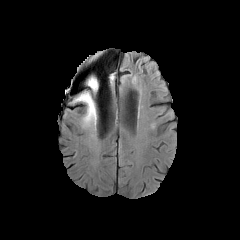
FLAIR magnetic resonance.
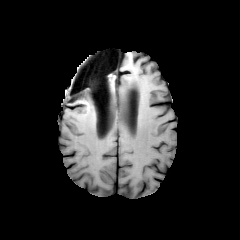
T1-weighted MR image of the same slice.
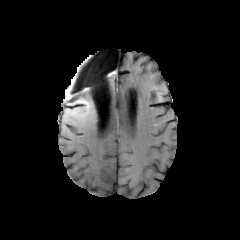
Post-contrast T1-weighted MR.
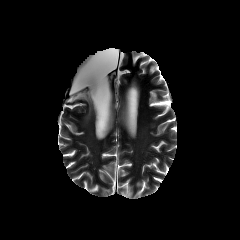
T2-weighted MR image.
240x240 | Head
Non-enhancing tumor core: bounding box 68 91 102 111.
Edema: bounding box 80 102 98 130, 84 76 100 93.